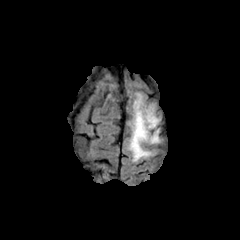
FLAIR magnetic resonance.
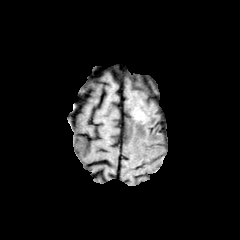
T1-weighted MRI.
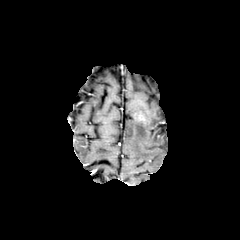
Same slice, post-contrast T1-weighted MRI.
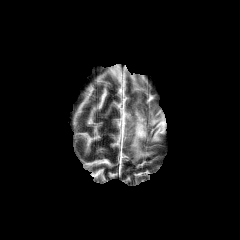
T2-weighted MR.
Brain
Non-enhancing tumor core: bounding box [x1=132, y1=112, x2=147, y2=124].
Edema: bounding box [x1=128, y1=95, x2=161, y2=161].